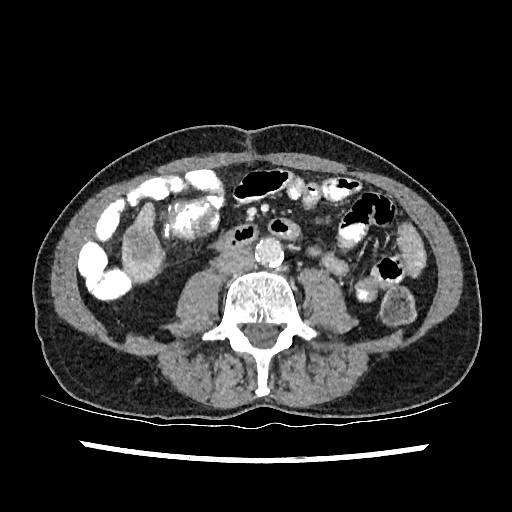

Liver. 512x512 px. CT scan slice.

The liver is located at box(123, 203, 160, 281). The focal liver lesion is located at box(127, 229, 157, 261).